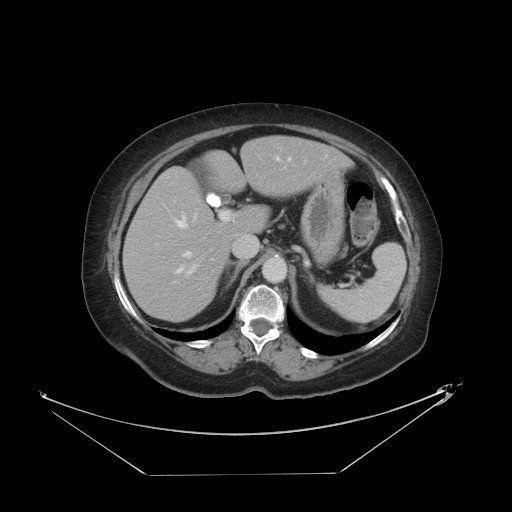 512x512; Computed tomography
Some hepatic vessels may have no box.
Hepatic vessel at <bbox>177, 268, 182, 271</bbox>, <bbox>179, 217, 184, 226</bbox>, <bbox>185, 253, 189, 254</bbox>, <bbox>220, 211, 232, 221</bbox>, <bbox>188, 264, 197, 273</bbox>.